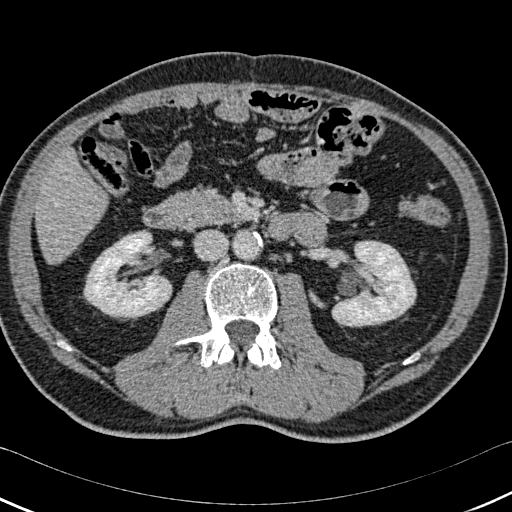
512x512 px | Computed tomography

kidney:
  - x1=332 y1=241 x2=415 y2=325
  - x1=85 y1=231 x2=171 y2=316
liver:
  - x1=35 y1=151 x2=108 y2=263
bone:
  - x1=58 y1=342 x2=71 y2=350
  - x1=403 y1=353 x2=418 y2=364
  - x1=175 y1=263 x2=280 y2=369